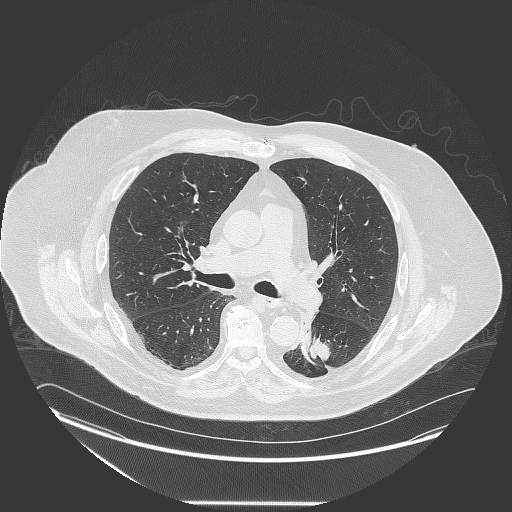

Image size 512x512 | CT scan slice
lung_tumor:
  - region(288, 307, 332, 365)